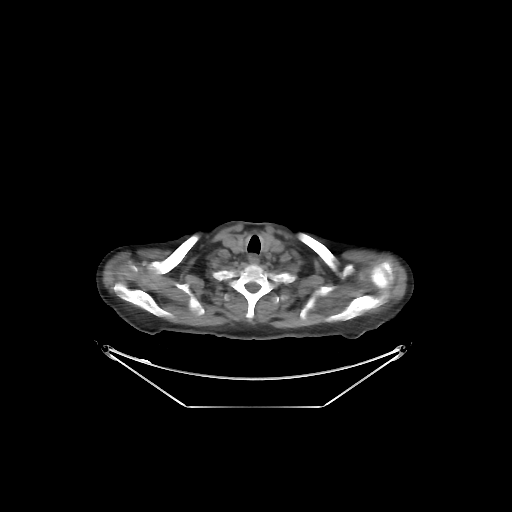
Image size 512x512; CT scan slice; Thorax

{"lung": ["[247,235,260,253]"], "bone": ["[274,273,290,282]", "[213,271,233,279]", "[189,297,202,315]", "[115,236,197,317]", "[340,265,354,279]", "[326,262,393,320]", "[299,234,335,269]", "[231,264,273,317]"]}